Brain | Image width 240 mm
FLAIR MRI.
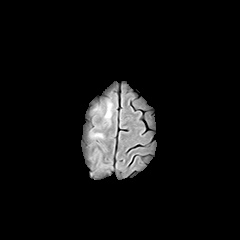
T1-weighted magnetic resonance.
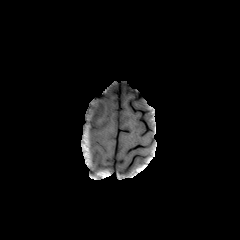
Post-contrast T1-weighted magnetic resonance.
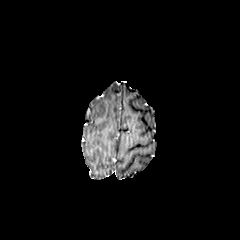
T2-weighted MR image.
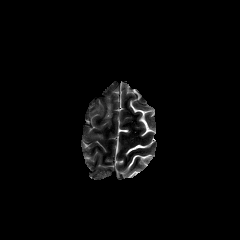
Edema: bounding box 105:103:111:119.